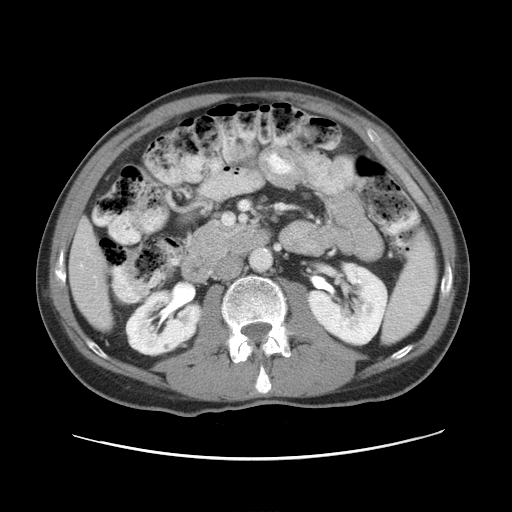
Image size 512x512 | Abdomen | CT scan slice
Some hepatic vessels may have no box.
hepatic_vessel:
  - region(80, 263, 81, 266)
  - region(94, 276, 95, 277)